512x512 px; CT 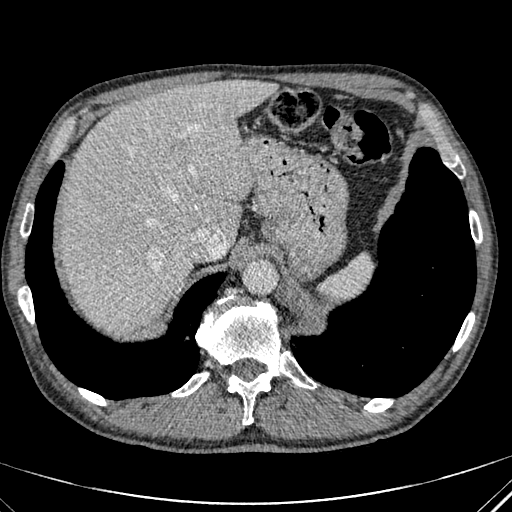 {
  "liver": [
    "<box>62,79,277,329</box>"
  ]
}